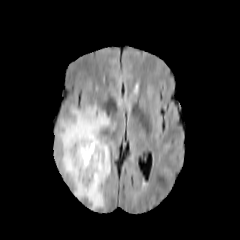
FLAIR magnetic resonance.
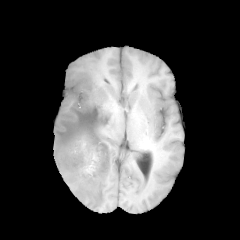
Same slice, T1-weighted magnetic resonance.
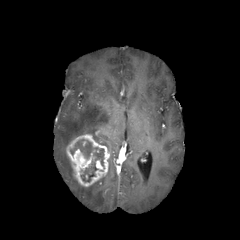
Same slice, post-contrast T1-weighted MR.
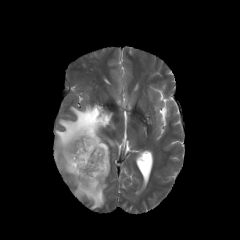
Same slice, T2-weighted MR.
Head; 240x240
Enhancing tumor: bounding box left=66, top=134, right=110, bottom=186.
Non-enhancing tumor core: bounding box left=70, top=139, right=104, bottom=166; left=81, top=164, right=98, bottom=182.
Edema: bounding box left=55, top=104, right=113, bottom=209.